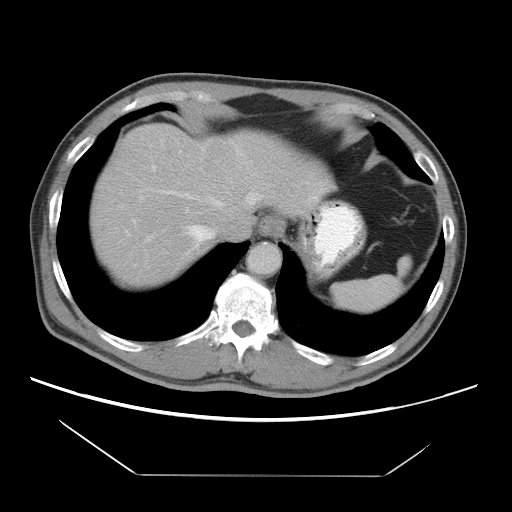
CT scan slice

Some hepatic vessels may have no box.
liver tumor: <box>201,138,238,178</box> | hepatic vessel: <box>308,186,321,200</box>, <box>161,191,175,193</box>, <box>152,166,155,169</box>, <box>139,191,142,199</box>, <box>185,194,195,198</box>, <box>220,224,224,231</box>, <box>221,214,237,219</box>, <box>209,197,222,205</box>, <box>146,236,152,241</box>, <box>246,193,261,204</box>, <box>186,209,188,212</box>, <box>188,225,214,246</box>, <box>125,230,129,235</box>, <box>239,151,244,156</box>